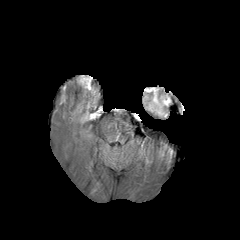
FLAIR magnetic resonance.
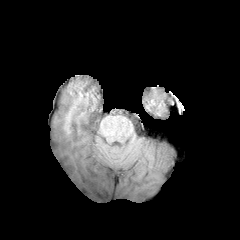
T1-weighted magnetic resonance.
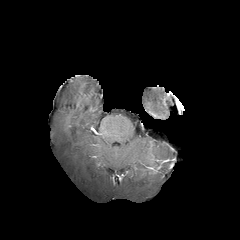
Post-contrast T1-weighted MRI of the same slice.
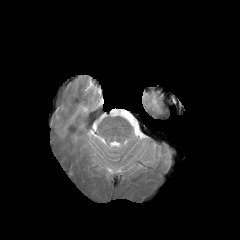
T2-weighted MRI.
Brain
- edema: box=[144, 88, 167, 115]